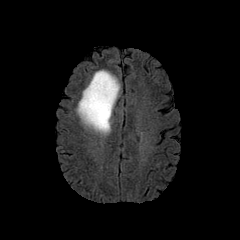
FLAIR MR image.
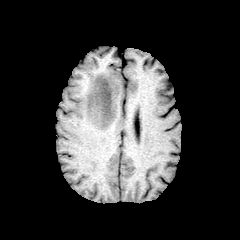
T1-weighted MR image.
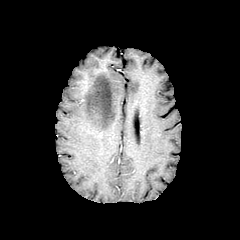
Post-contrast T1-weighted magnetic resonance of the same slice.
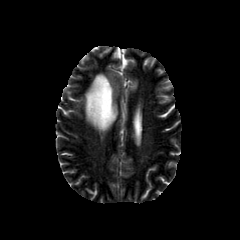
T2-weighted MR.
Brain | 240x240 px
The edema lies within (76, 70, 120, 136).